CT image, Slice 43/124
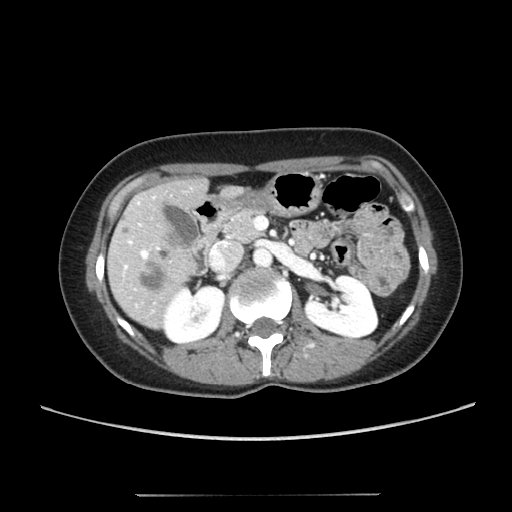
Liver = <box>106,175,211,328</box>, <box>219,185,243,198</box>.
Kidney = <box>164,287,223,342</box>, <box>306,276,376,336</box>.
Hepatic lesion = <box>138,260,168,294</box>, <box>121,226,129,233</box>.